Slice 548/565. CT scan slice. Chest. 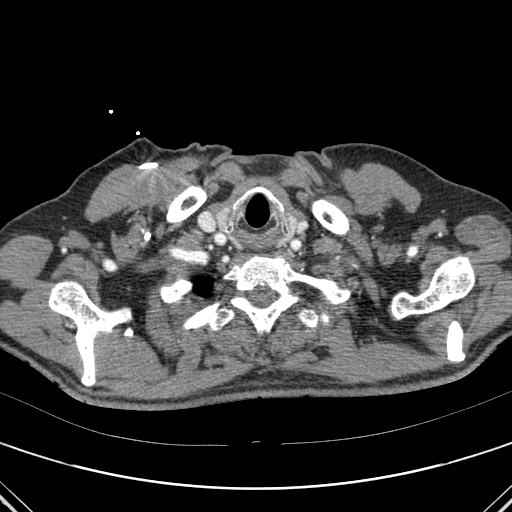

bone: {"x1": 298, "y1": 310, "x2": 318, "y2": 327}, {"x1": 167, "y1": 186, "x2": 206, "y2": 222}, {"x1": 205, "y1": 303, "x2": 219, "y2": 321}, {"x1": 49, "y1": 281, "x2": 131, "y2": 385}, {"x1": 446, "y1": 321, "x2": 464, "y2": 361}, {"x1": 391, "y1": 257, "x2": 474, "y2": 319}, {"x1": 321, "y1": 314, "x2": 328, "y2": 322}, {"x1": 408, "y1": 246, "x2": 416, "y2": 255}, {"x1": 124, "y1": 328, "x2": 132, "y2": 336}, {"x1": 183, "y1": 312, "x2": 202, "y2": 329}, {"x1": 224, "y1": 255, "x2": 350, "y2": 333}, {"x1": 312, "y1": 200, "x2": 348, "y2": 234}, {"x1": 160, "y1": 279, "x2": 191, "y2": 302}, {"x1": 223, "y1": 309, "x2": 233, "y2": 323} | lung: {"x1": 193, "y1": 276, "x2": 212, "y2": 296}